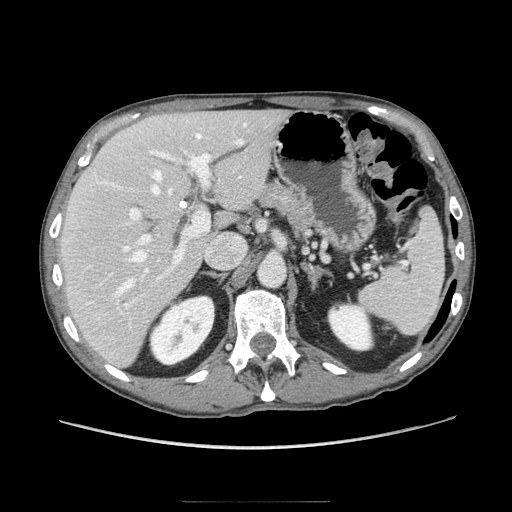

CT
{"pancreas": ["[257, 183, 314, 228]"]}